240x240 px, Slice 50/155
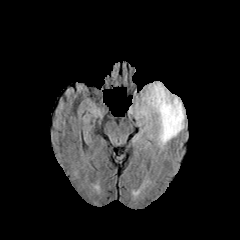
FLAIR MRI.
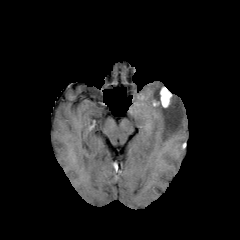
Same slice, T1-weighted MRI.
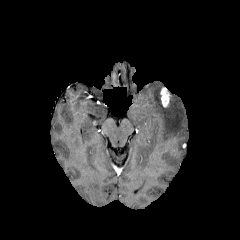
Same slice, post-contrast T1-weighted MR image.
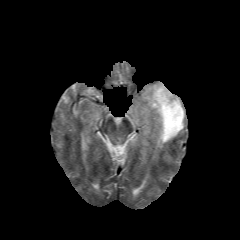
T2-weighted magnetic resonance.
edema: 130:81:185:148 | enhancing tumor: 159:87:170:106